Slice 77 of 155 | Head
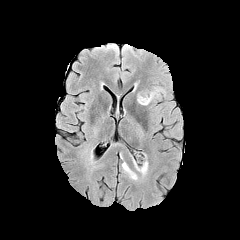
FLAIR MRI.
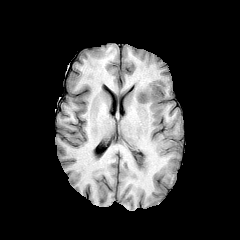
Same slice, T1-weighted MR.
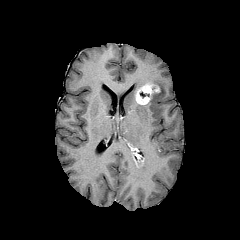
Post-contrast T1-weighted MR of the same slice.
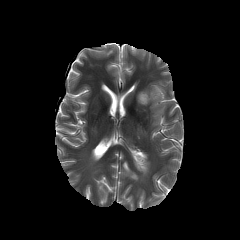
Same slice, T2-weighted magnetic resonance.
The enhancing tumor lies within <bbox>135, 83, 153, 104</bbox>. The non-enhancing tumor core appears at <bbox>139, 91, 150, 98</bbox>. 3 edema regions are located at <bbox>129, 152, 148, 179</bbox>, <bbox>122, 161, 138, 181</bbox>, <bbox>148, 82, 166, 103</bbox>.